FLAIR MR image.
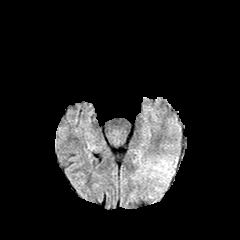
T1-weighted magnetic resonance.
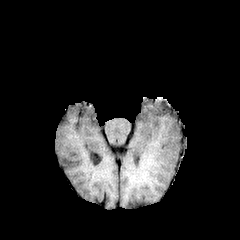
Post-contrast T1-weighted MR image.
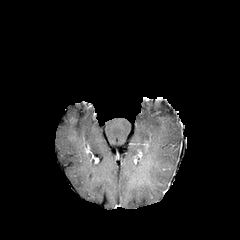
T2-weighted MR.
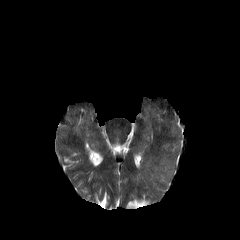
{"edema": ["x1=151 y1=159 x2=172 y2=179"]}